Abdomen, CT scan slice 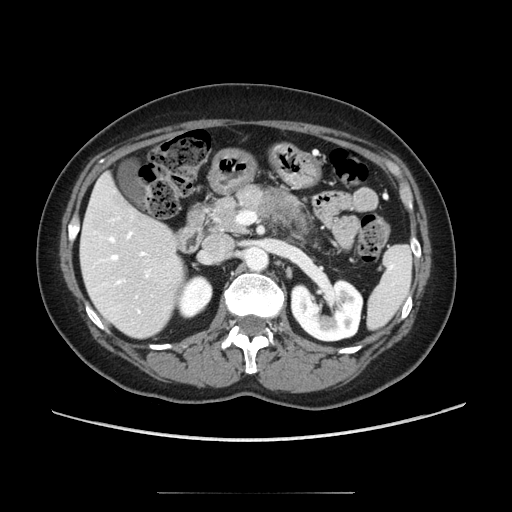

Pancreas = 212,186,268,232; 265,189,309,234.
Pancreatic tumor = 258,189,294,217.